CT image | Abdomen | Field of view 376 mm wide, 2.50 mm slice spacing

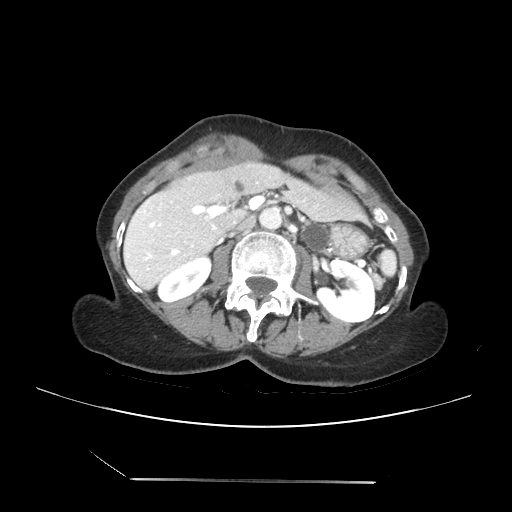
2 pancreas regions are bounded by 299,215,320,235; 313,228,332,254. The pancreatic tumor is located at 302,223,328,252.